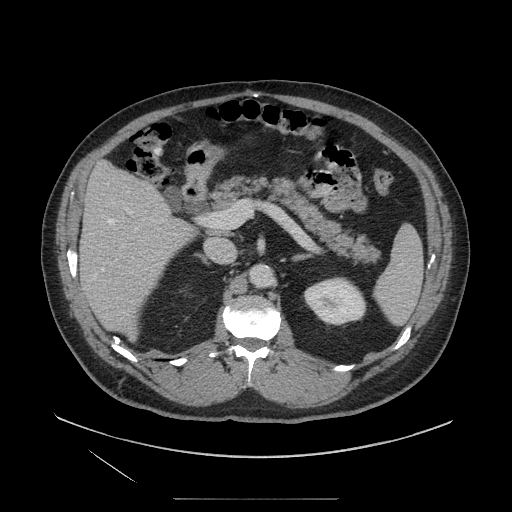

CT slice
Pancreas: [204,176,381,265].